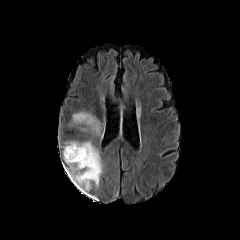
FLAIR MR.
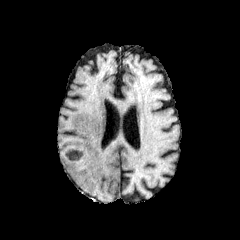
T1-weighted magnetic resonance.
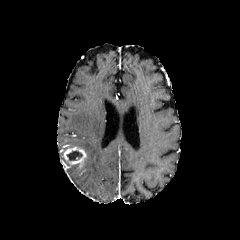
Post-contrast T1-weighted magnetic resonance.
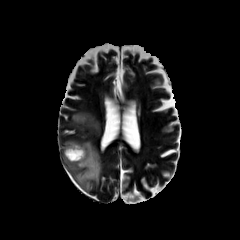
Same slice, T2-weighted magnetic resonance.
Head | 240x240 px
- edema: l=63, t=139, r=102, b=192; l=69, t=110, r=105, b=139
- non-enhancing tumor core: l=66, t=150, r=82, b=161
- enhancing tumor: l=63, t=146, r=88, b=169